CT image
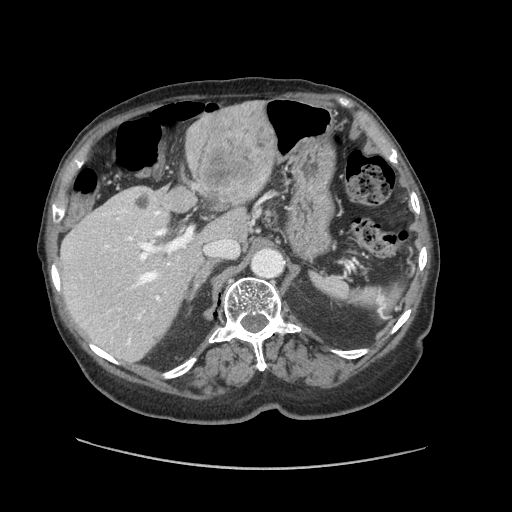

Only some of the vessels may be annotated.
- liver tumor: (197, 108, 275, 202)
- hepatic vessel: (139, 242, 160, 259), (204, 239, 238, 256), (166, 228, 192, 251), (138, 271, 157, 283), (155, 211, 159, 214)